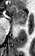 MR image.

Anterior hippocampus = (left=10, top=6, right=26, bottom=22).
Posterior hippocampus = (left=16, top=23, right=25, bottom=24).